Field of view 240 mm wide, 1.00 mm slice spacing; Head; 240x240
FLAIR magnetic resonance.
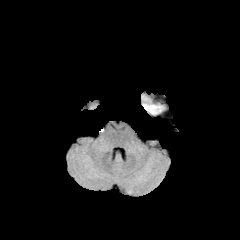
T1-weighted MRI.
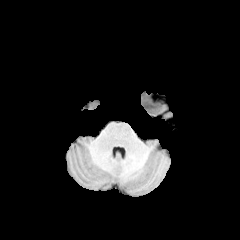
Post-contrast T1-weighted magnetic resonance.
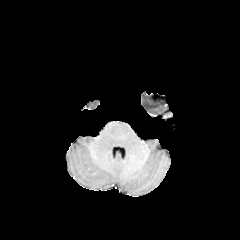
T2-weighted MRI.
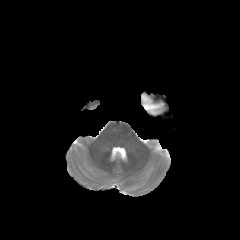
The edema lies within [148,104,164,114]. The non-enhancing tumor core is located at [143,96,157,109].